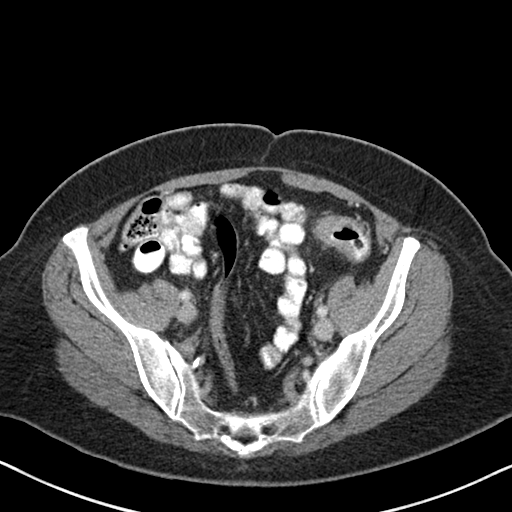
CT image
Colon tumor: bounding box [x1=316, y1=216, x2=355, y2=260].